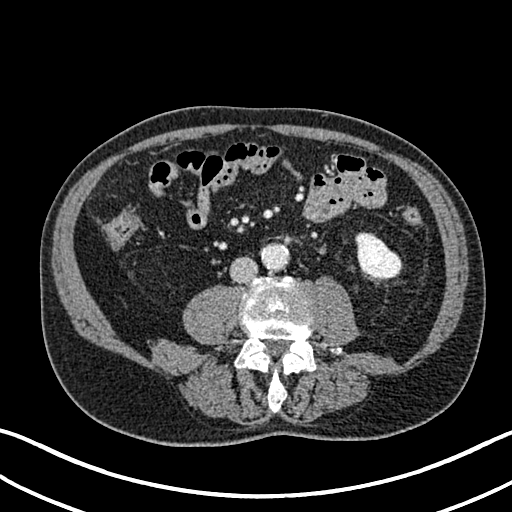
Abdomen. Computed tomography.
The kidney is bounded by x1=356 y1=233 x2=400 y2=278.